FLAIR MR image.
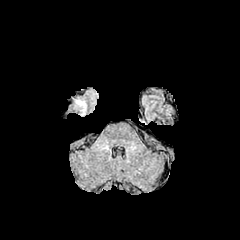
T1-weighted MRI.
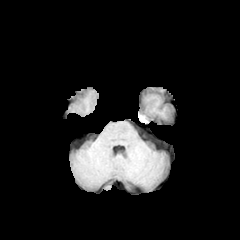
Post-contrast T1-weighted MR image.
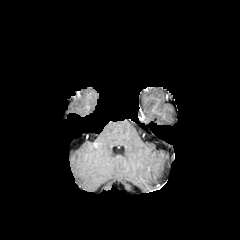
T2-weighted magnetic resonance.
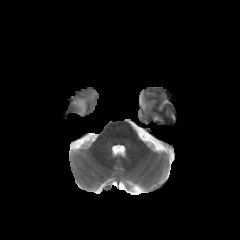
The edema appears at x1=75 y1=99 x2=86 y2=110.